Head, 240x240
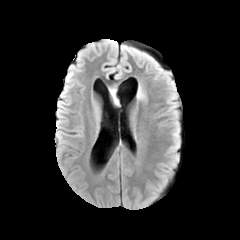
FLAIR MR.
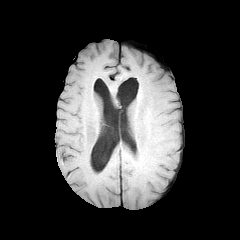
T1-weighted MR image.
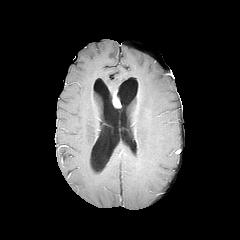
Post-contrast T1-weighted magnetic resonance of the same slice.
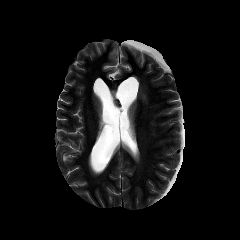
T2-weighted MR.
The edema appears at rect(136, 86, 145, 99). The enhancing tumor is at rect(113, 91, 119, 106).